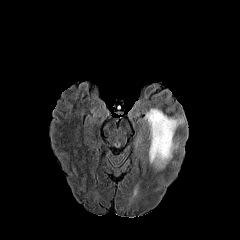
FLAIR MRI.
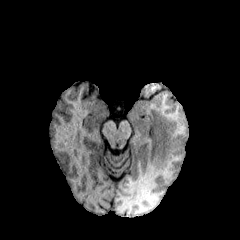
T1-weighted MR image.
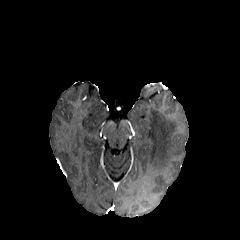
Post-contrast T1-weighted MR image of the same slice.
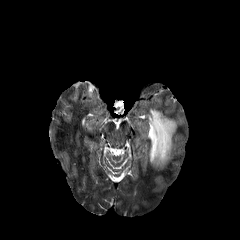
T2-weighted MR image of the same slice.
240x240 px | Brain
edema: region(144, 109, 180, 169)